CT scan slice; Liver 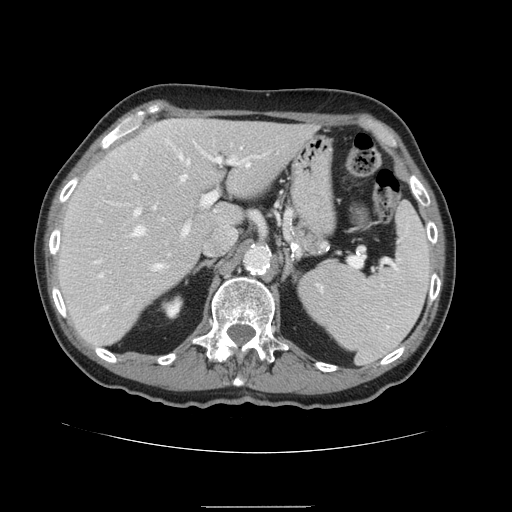
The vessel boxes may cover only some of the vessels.
15 hepatic vessel regions are located at rect(203, 193, 216, 204); rect(214, 212, 237, 246); rect(100, 274, 102, 275); rect(154, 264, 162, 268); rect(181, 175, 187, 179); rect(204, 245, 212, 254); rect(154, 206, 156, 208); rect(103, 306, 107, 308); rect(228, 156, 249, 165); rect(134, 175, 137, 177); rect(134, 209, 140, 214); rect(183, 225, 188, 234); rect(133, 226, 145, 235); rect(178, 153, 189, 163); rect(212, 156, 223, 162).